Slice index 25. MRI.

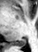
posterior hippocampus: x1=15, y1=39, x2=26, y2=46